Slice 127 of 161 | CT image
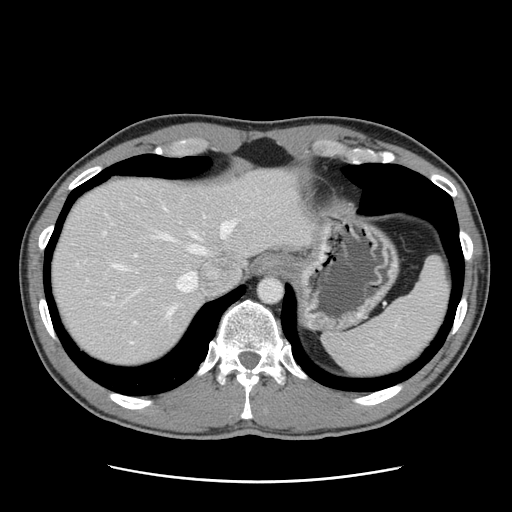

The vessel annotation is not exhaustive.
[15/16] hepatic vessel: l=177, t=271, r=196, b=291; l=189, t=244, r=205, b=253; l=134, t=254, r=136, b=256; l=111, t=296, r=113, b=298; l=152, t=233, r=173, b=240; l=130, t=290, r=137, b=296; l=134, t=321, r=135, b=323; l=191, t=232, r=198, b=238; l=103, t=231, r=105, b=235; l=164, t=207, r=165, b=209; l=179, t=221, r=180, b=223; l=166, t=307, r=173, b=316; l=220, t=221, r=234, b=238; l=112, t=264, r=126, b=269; l=134, t=270, r=137, b=271